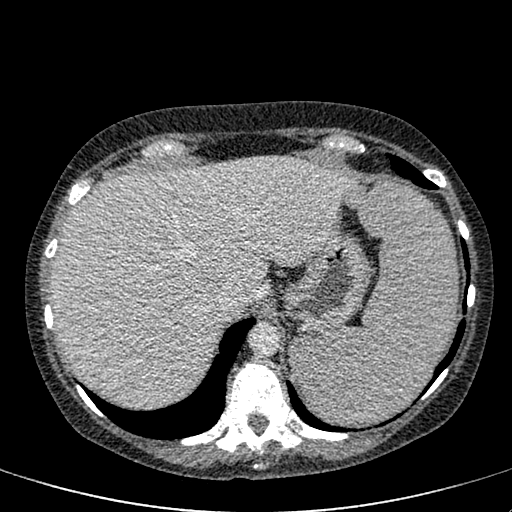 512x512. Computed tomography. Liver — x1=54, y1=158, x2=355, y2=406.